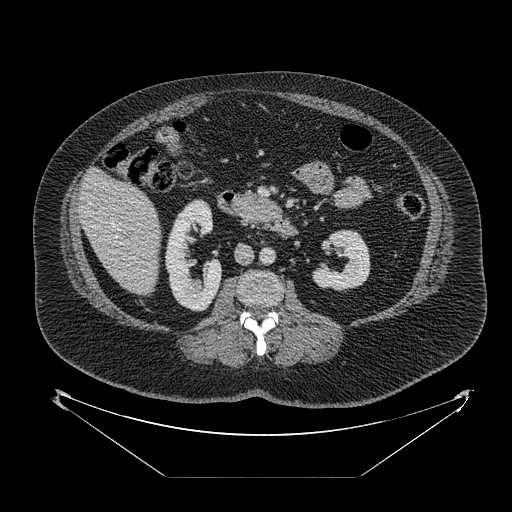
Computed tomography
<segmentation>
  <pancreatic_tumor>rect(247, 197, 276, 220)</pancreatic_tumor>
  <pancreas>rect(233, 192, 280, 224)</pancreas>
</segmentation>